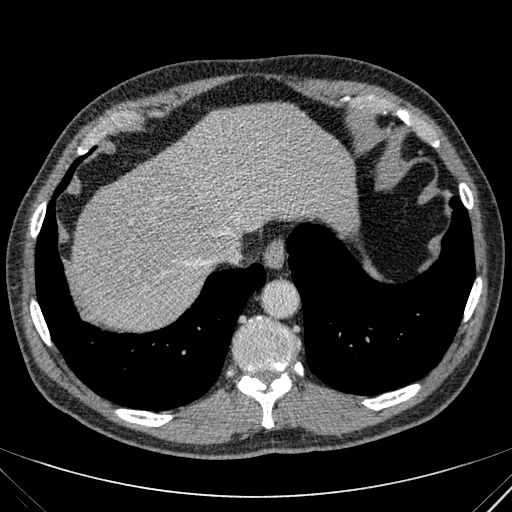

Computed tomography, Image size 512x512

Annotated regions:
• liver: l=70, t=105, r=354, b=328